FLAIR MRI.
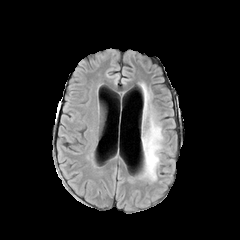
T1-weighted MR image.
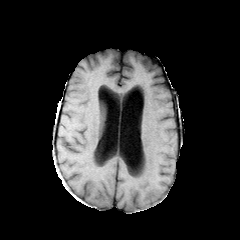
Post-contrast T1-weighted MR.
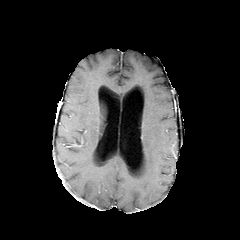
T2-weighted MR.
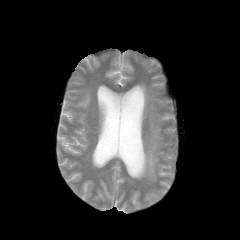
240x240.
Segmented structures:
• edema: rect(140, 83, 163, 181)